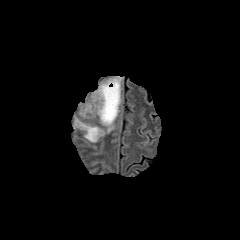
FLAIR MRI.
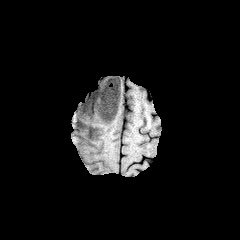
T1-weighted magnetic resonance of the same slice.
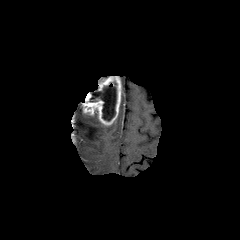
Same slice, post-contrast T1-weighted MR image.
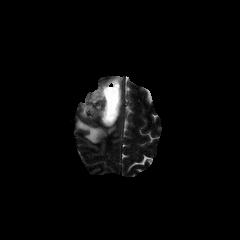
T2-weighted MR image of the same slice.
Non-enhancing tumor core — x1=91 y1=86 x2=116 y2=121.
Edema — x1=74 y1=117 x2=114 y2=142.
Enhancing tumor — x1=82 y1=76 x2=121 y2=125.